Lower abdomen | CT slice

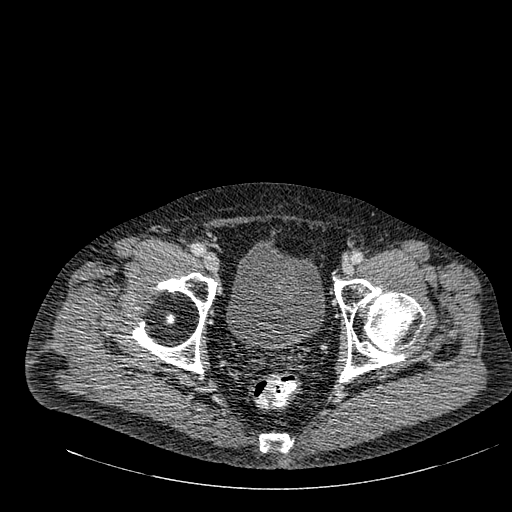

Urinary bladder at bbox=[226, 240, 324, 349].